Head, Slice index 120, 240x240 px
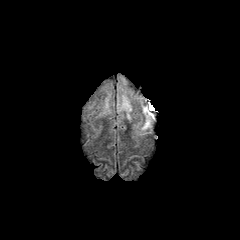
FLAIR MR.
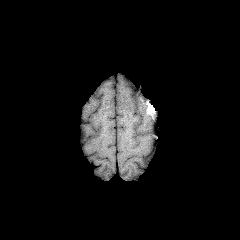
T1-weighted magnetic resonance.
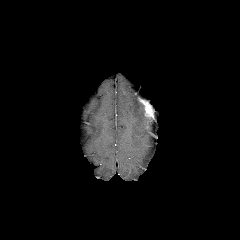
Post-contrast T1-weighted MR image of the same slice.
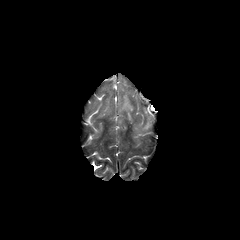
T2-weighted MR.
Edema at (left=137, top=118, right=153, bottom=130), (left=116, top=90, right=133, bottom=120), (left=101, top=97, right=111, bottom=115).
Enhancing tumor at (left=144, top=104, right=153, bottom=117).